Slice index 506; Computed tomography; Field of view 367 mm wide, 0.70 mm slice spacing

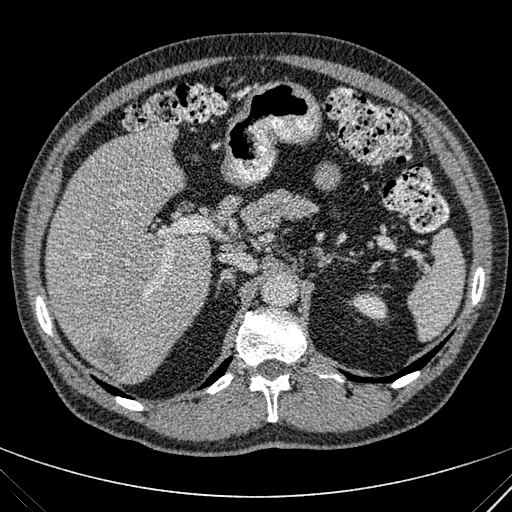
The focal liver lesion is located at left=82, top=332, right=128, bottom=377. The kidney lies within left=353, top=294, right=386, bottom=318. 2 liver regions are located at left=46, top=125, right=211, bottom=382; left=218, top=195, right=239, bottom=223.